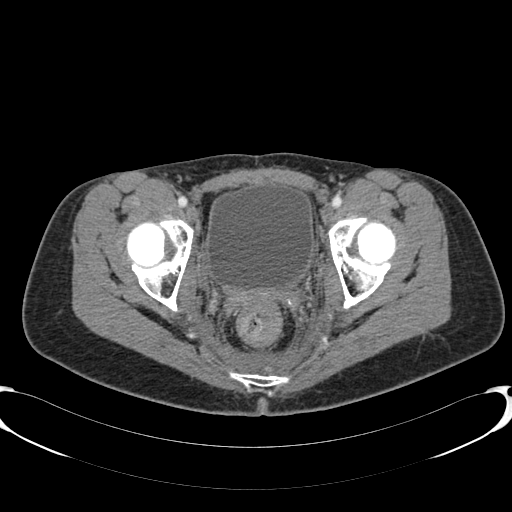
Lower abdomen, Computed tomography, 512x512 px

Segmented structures:
• urinary bladder: left=208, top=185, right=311, bottom=288